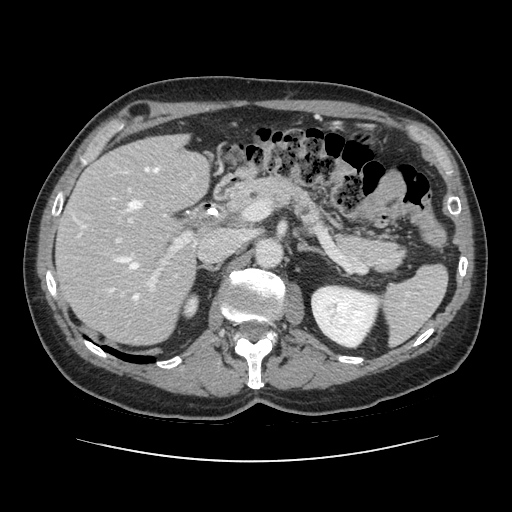
CT scan slice, Image size 512x512
Pancreas — region(228, 177, 320, 223); region(336, 235, 403, 270).